CT slice, Abdomen, Field of view 365x365 mm

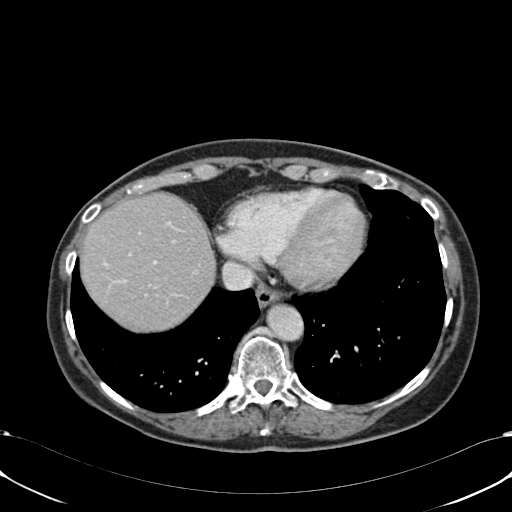 liver:
  - box=[80, 193, 214, 329]